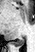
Hippocampus; MRI

{"posterior_hippocampus": ["[10, 38, 24, 45]"]}